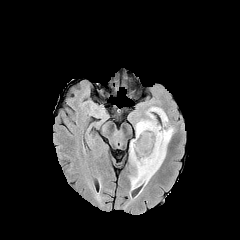
FLAIR MR.
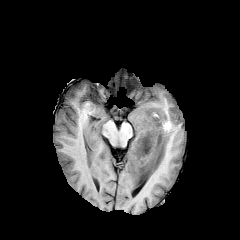
T1-weighted MR.
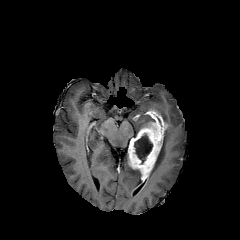
Same slice, post-contrast T1-weighted MR.
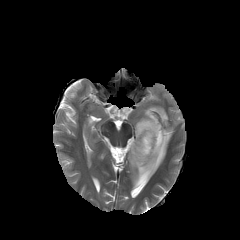
T2-weighted MR.
240x240 px.
Edema: bounding box l=134, t=116, r=147, b=135; l=146, t=106, r=168, b=124; l=142, t=125, r=174, b=188; l=129, t=169, r=143, b=188.
Enhancing tumor: bounding box l=128, t=110, r=166, b=180.
Non-enhancing tumor core: bounding box l=134, t=133, r=153, b=164; l=138, t=114, r=155, b=132.